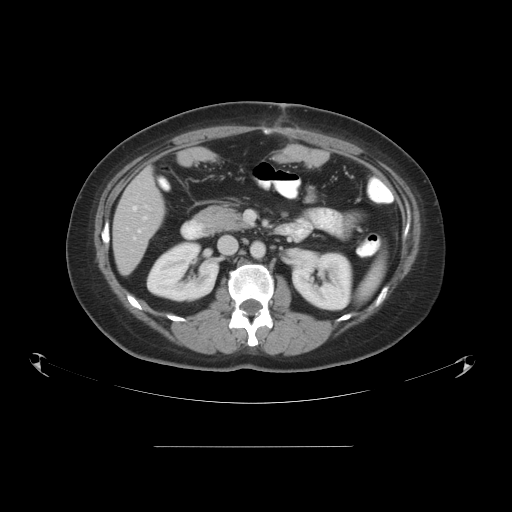 Abdomen. Computed tomography.

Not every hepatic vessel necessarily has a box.
hepatic_vessel:
  - bbox=[133, 206, 136, 210]
  - bbox=[133, 236, 135, 239]
  - bbox=[126, 227, 127, 229]
  - bbox=[138, 229, 140, 231]
  - bbox=[143, 216, 147, 219]
  - bbox=[137, 197, 137, 200]
  - bbox=[145, 204, 150, 209]